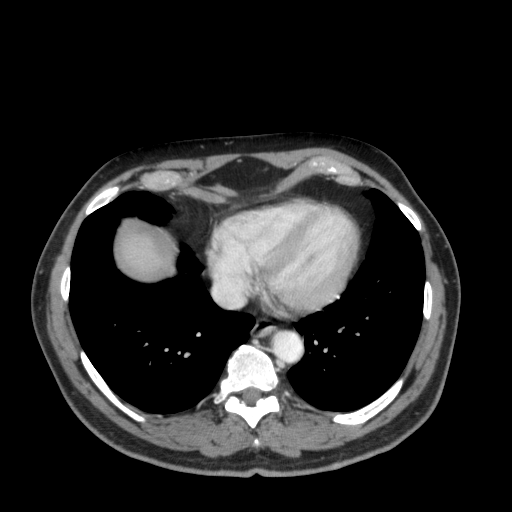
CT slice; Abdomen

The liver is bounded by [123,234,162,273].